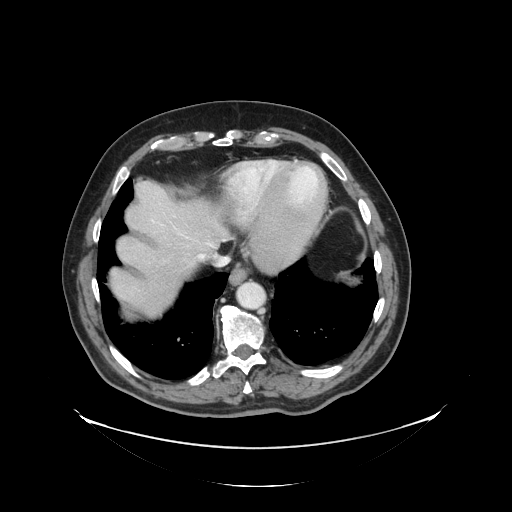
Computed tomography | 512x512

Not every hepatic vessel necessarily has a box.
<segmentation>
  <hepatic_vessel><bbox>198, 254, 204, 260</bbox>, <bbox>207, 243, 218, 247</bbox></hepatic_vessel>
</segmentation>